CT
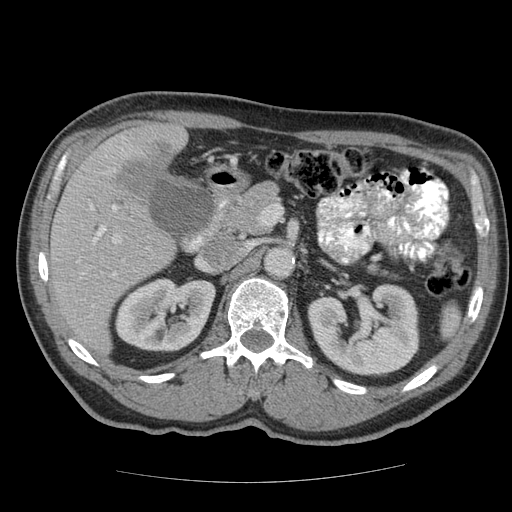 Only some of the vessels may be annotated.
Findings:
- hepatic vessel: (left=89, top=206, right=92, bottom=210), (left=76, top=261, right=79, bottom=263), (left=93, top=227, right=104, bottom=242), (left=111, top=274, right=115, bottom=277), (left=112, top=205, right=115, bottom=210)
- liver tumor: (left=118, top=143, right=176, bottom=200)